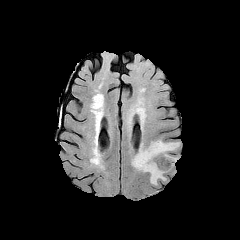
FLAIR MR.
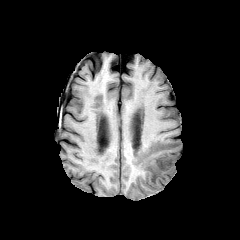
T1-weighted MR of the same slice.
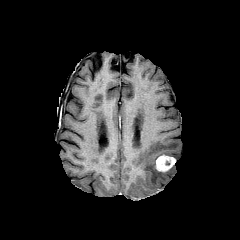
Post-contrast T1-weighted MR image.
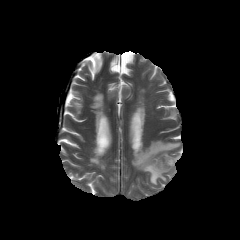
Same slice, T2-weighted MR.
Head; 240x240
Enhancing tumor = [154,154,175,172].
Edema = [132,140,179,184].